MRI slice; 34x53

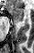 The anterior hippocampus is located at x1=10 y1=6 x2=23 y2=22.